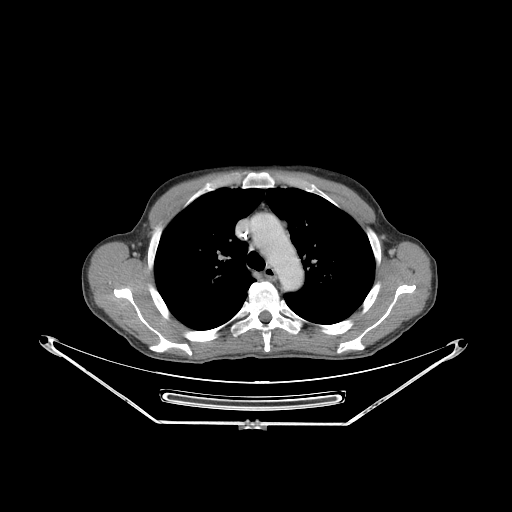
Computed tomography. The lung lies within [154, 187, 374, 330]. 10 bone regions are located at [232, 282, 302, 351], [149, 286, 168, 318], [369, 231, 380, 260], [185, 325, 224, 341], [114, 288, 191, 354], [337, 285, 415, 352], [243, 173, 270, 187], [148, 235, 155, 267], [363, 284, 379, 312], [320, 320, 352, 334].